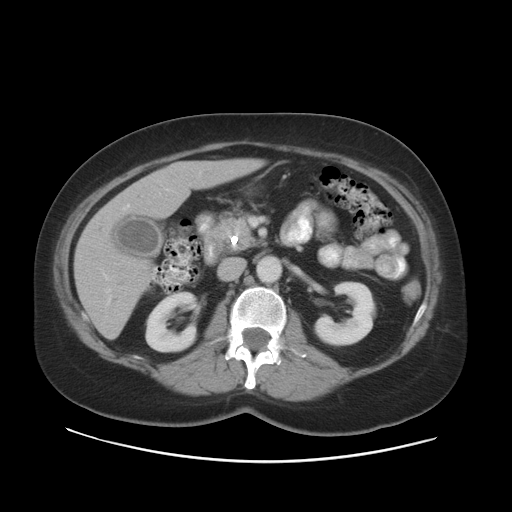 CT image. Image size 512x512.
pancreas:
  - rect(213, 214, 256, 253)
pancreatic_tumor:
  - rect(235, 220, 249, 238)